CT scan slice | Slice 416 of 761
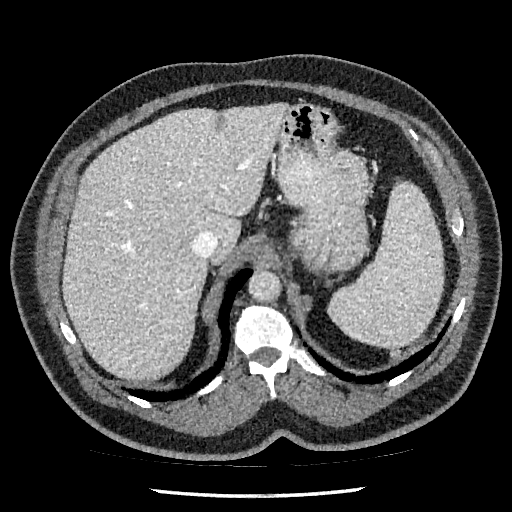
The liver lesion is bounded by <bbox>215, 115, 227, 131</bbox>. The liver is bounded by <bbox>62, 104, 287, 379</bbox>.